Head
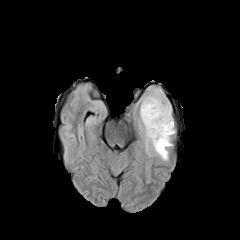
FLAIR MR.
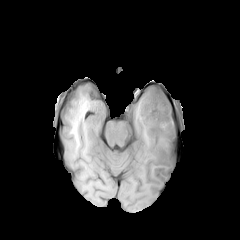
T1-weighted MR image of the same slice.
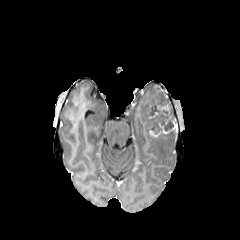
Post-contrast T1-weighted MR image.
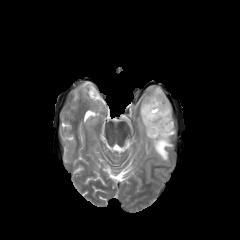
Same slice, T2-weighted MR.
Non-enhancing tumor core = box(145, 85, 175, 136).
Edema = box(133, 85, 175, 163).